CT image, 512x512 px 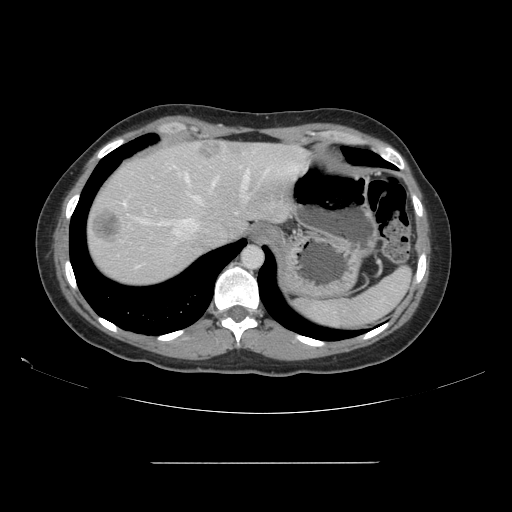 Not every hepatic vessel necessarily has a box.
hepatic_vessel:
  - [242,169,248,190]
  - [144,212,145,214]
  - [135,266,139,267]
  - [192,195,201,203]
  - [245,196,247,198]
  - [185,237,186,238]
  - [172,227,179,236]
  - [138,218,198,232]
  - [178,171,188,181]
  - [122,202,126,206]
  - [210,175,219,192]
  - [170,165,176,168]
liver_tumor:
  - [200,145,223,159]
  - [93,212,121,243]